CT, Abdomen, Slice 279/384
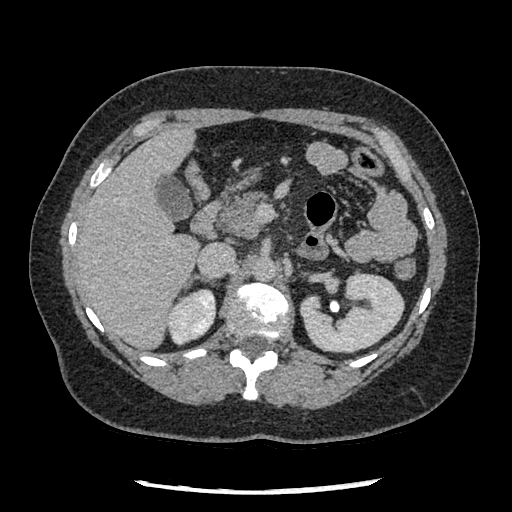

The pancreas appears at left=220, top=192, right=263, bottom=237.